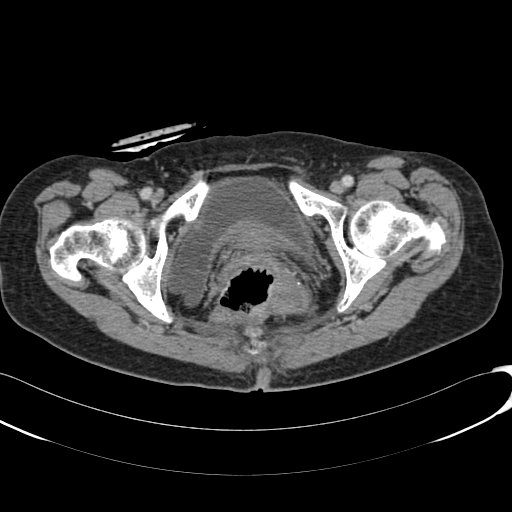
CT slice | 512x512 px

Urinary bladder: bounding box (166, 176, 314, 307).